Image size 240x240; Slice index 65; Brain; Field of view 240 mm wide, 1.00 mm slice spacing
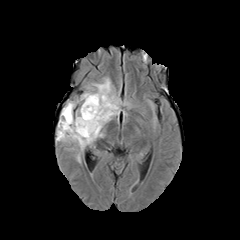
FLAIR MR.
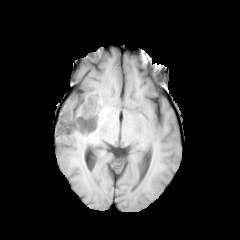
T1-weighted MR of the same slice.
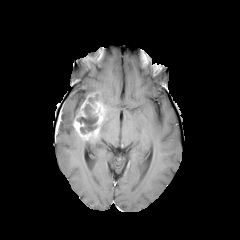
Post-contrast T1-weighted magnetic resonance of the same slice.
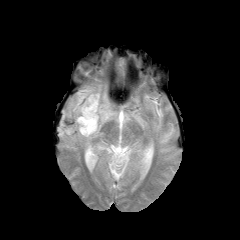
T2-weighted MR image.
{"edema": ["x1=57, y1=77, x2=122, y2=159"], "non-enhancing_tumor_core": ["x1=77, y1=92, x2=98, y2=134"], "enhancing_tumor": ["x1=73, y1=99, x2=107, y2=137"]}